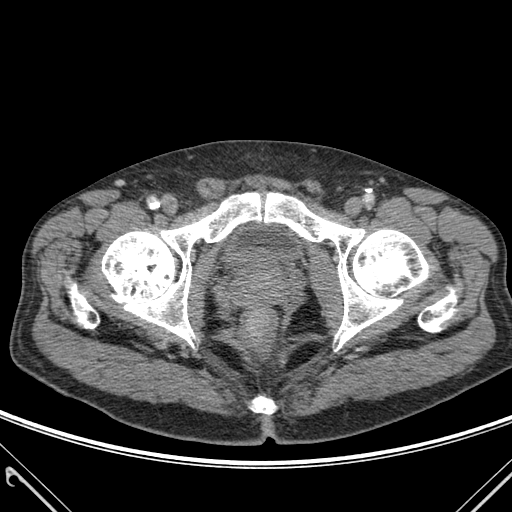 512x512 px. CT.
4 bone regions are bounded by (252,396,274,413), (102,193,428,350), (70,284,98,328), (418,288,456,331).